Slice 198 of 574, CT slice

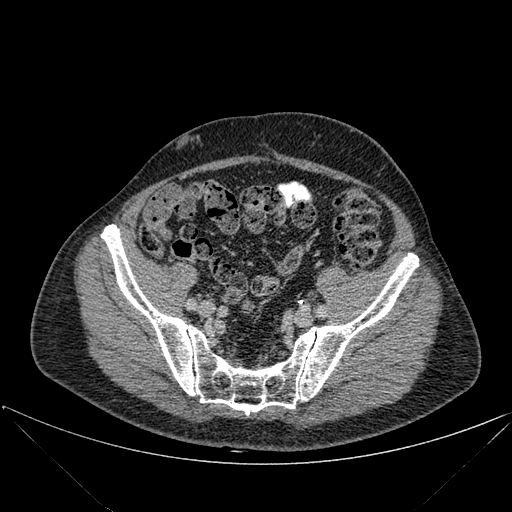

The bone appears at x1=101 y1=224 x2=418 y2=415.